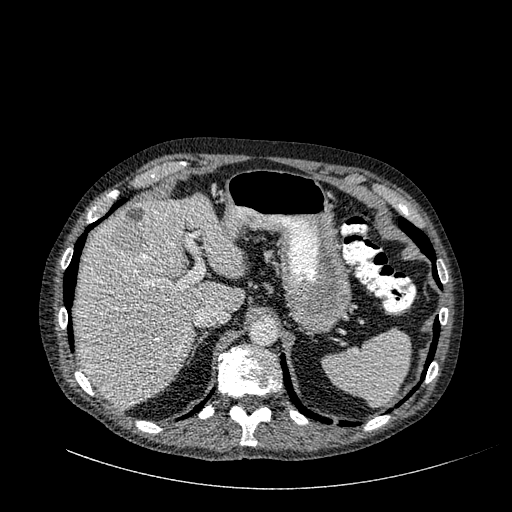

CT image; 512x512; Liver

focal_liver_lesion:
  - (x1=114, y1=223, x2=145, y2=253)
  - (x1=126, y1=208, x2=143, y2=221)
liver:
  - (x1=75, y1=194, x2=243, y2=408)